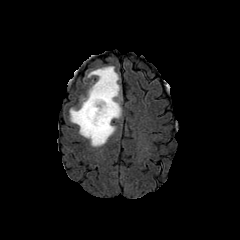
FLAIR MR image.
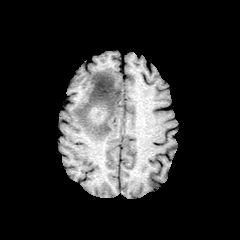
T1-weighted MR image of the same slice.
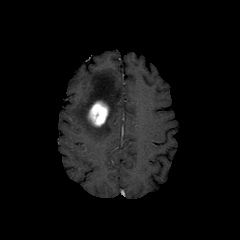
Post-contrast T1-weighted MRI of the same slice.
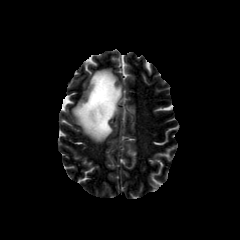
T2-weighted MR.
Head.
Annotated regions:
* edema: x1=69 y1=66 x2=122 y2=147
* enhancing tumor: x1=87 y1=100 x2=109 y2=127